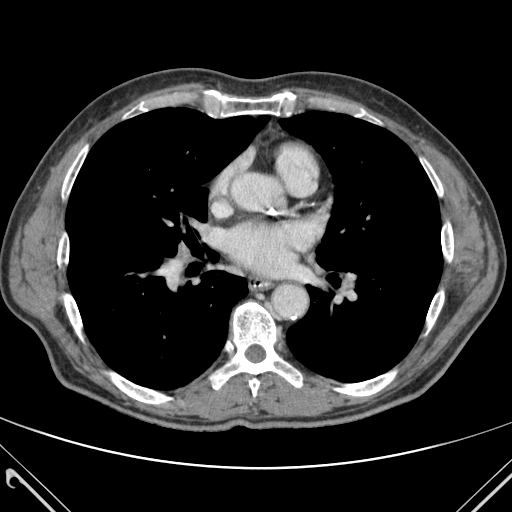

Chest. CT.

Annotated regions:
• bone: left=420, top=159, right=442, bottom=195; left=335, top=372, right=395, bottom=395; left=62, top=146, right=87, bottom=197; left=211, top=302, right=301, bottom=389; left=64, top=294, right=82, bottom=339; left=327, top=103, right=379, bottom=121; left=57, top=231, right=68, bottom=275; left=123, top=102, right=157, bottom=117; left=249, top=378, right=259, bottom=396; left=427, top=291, right=443, bottom=332; left=110, top=373, right=171, bottom=403; left=441, top=223, right=453, bottom=261; left=200, top=90, right=300, bottom=116
• lung: left=280, top=111, right=442, bottom=382; left=65, top=107, right=268, bottom=389